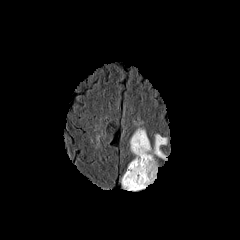
FLAIR MRI.
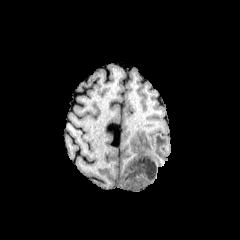
T1-weighted MR image.
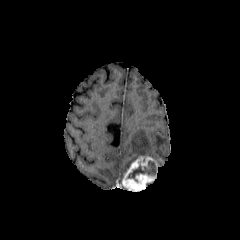
Post-contrast T1-weighted MRI.
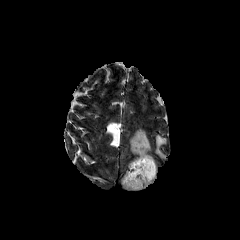
T2-weighted MRI.
Brain
The non-enhancing tumor core is located at box(126, 160, 157, 182). The enhancing tumor is at box(122, 155, 155, 191). The edema appears at box(129, 128, 167, 160).